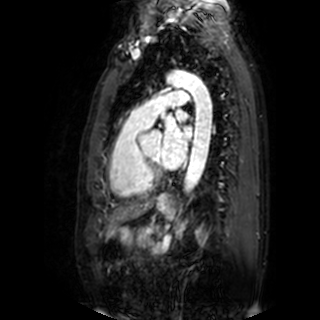 320x320 px, MRI
Left atrium — region(176, 110, 188, 121); region(160, 121, 192, 168).